FLAIR MR image.
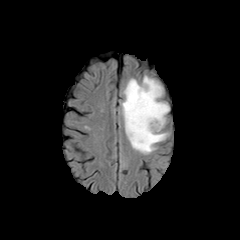
T1-weighted MRI.
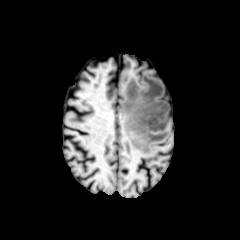
Post-contrast T1-weighted magnetic resonance.
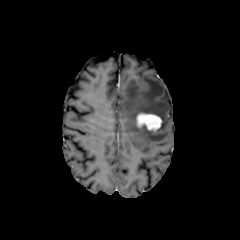
T2-weighted MR.
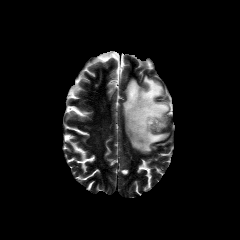
Image size 240x240
Edema = {"x1": 122, "y1": 76, "x2": 169, "y2": 153}.
Enhancing tumor = {"x1": 136, "y1": 113, "x2": 161, "y2": 131}.